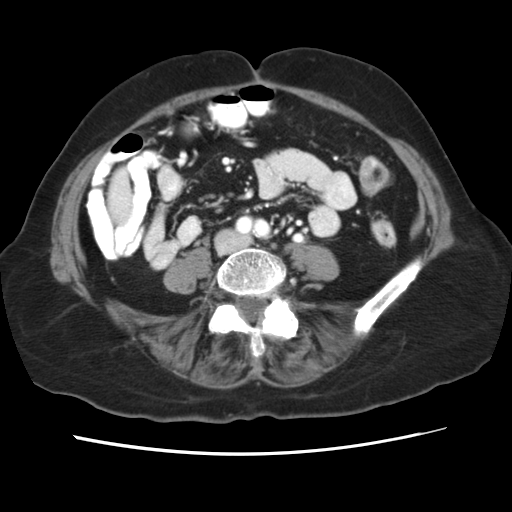 Computed tomography
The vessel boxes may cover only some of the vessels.
{
  "hepatic_vessel": [
    "[x1=122, y1=182, x2=123, y2=184]",
    "[x1=113, y1=194, x2=114, y2=196]"
  ]
}